CT; Slice 29/85; 512x512 px 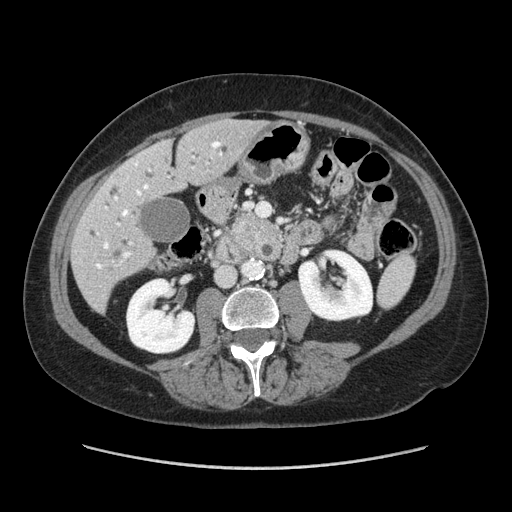 Pancreas at box(228, 210, 270, 257).